CT scan slice. Pelvis.

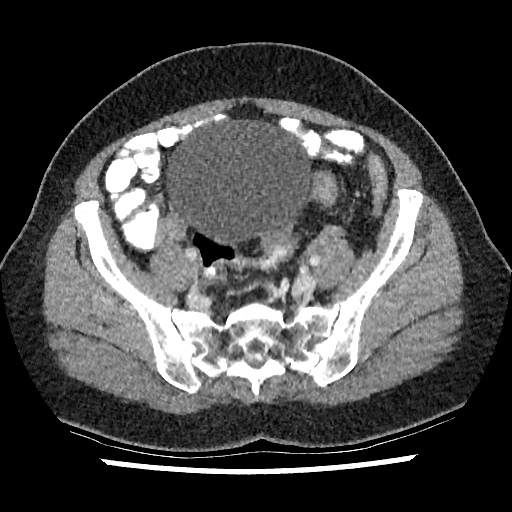

{"urinary_bladder": ["(left=166, top=120, right=314, bottom=246)"]}